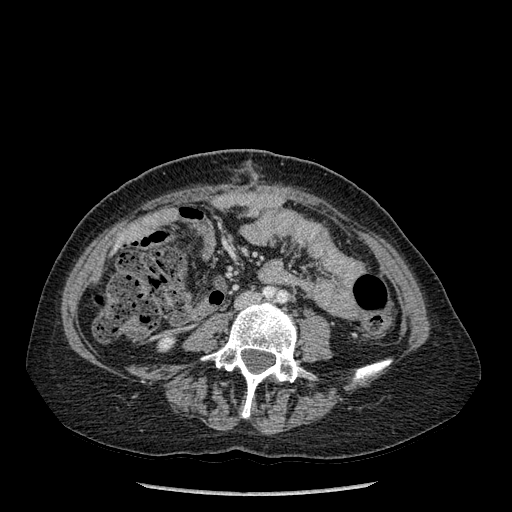

Abdomen | 512x512 px | Computed tomography
2 bone regions appear at <box>354,359,391,381</box>, <box>203,302,304,417</box>. The kidney appears at <box>160,338,173,348</box>.